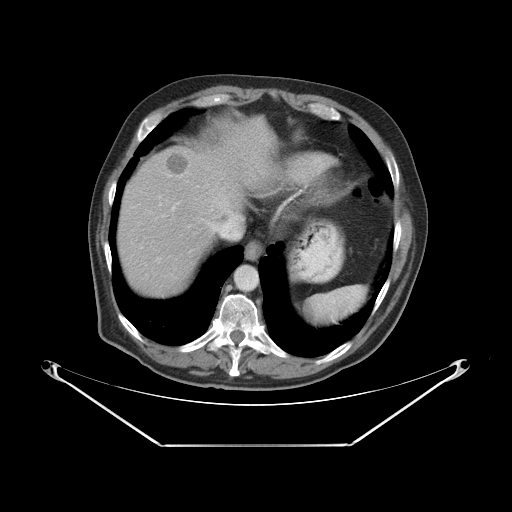
Computed tomography, Liver, Image size 512x512

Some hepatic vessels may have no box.
liver_tumor:
  - region(166, 155, 188, 173)
hepatic_vessel:
  - region(219, 203, 225, 205)
  - region(159, 202, 161, 205)
  - region(172, 203, 178, 208)
  - region(208, 223, 220, 230)